Image size 240x240 | Head
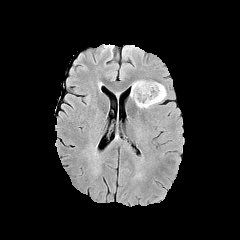
FLAIR magnetic resonance.
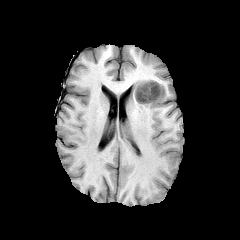
Same slice, T1-weighted magnetic resonance.
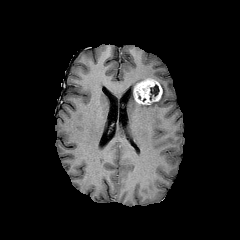
Post-contrast T1-weighted MRI.
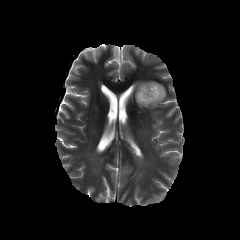
T2-weighted MRI.
3 edema regions appear at [130,80,143,98], [136,156,143,171], [135,84,168,108]. The enhancing tumor is bounded by [133,78,162,104]. The non-enhancing tumor core is at [149,84,159,100].